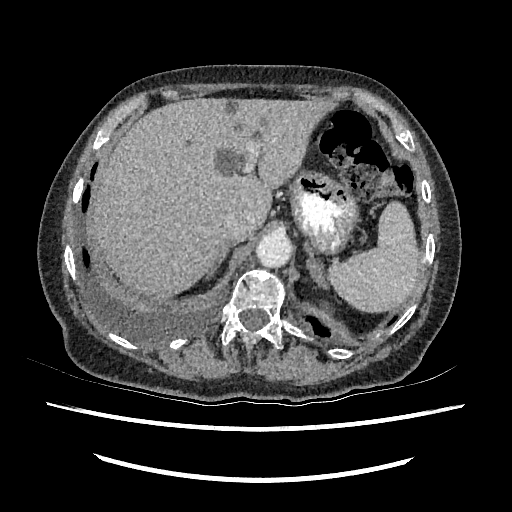 CT slice. Abdomen.
Hepatic lesion: x1=227, y1=101, x2=237, y2=111; x1=234, y1=125, x2=242, y2=133; x1=213, y1=147, x2=245, y2=175; x1=251, y1=131, x2=261, y2=140.
Liver: x1=94, y1=99, x2=333, y2=297.